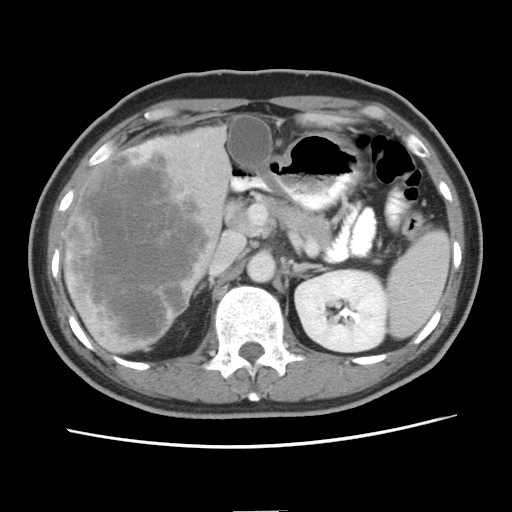 Abdomen; 512x512; CT image
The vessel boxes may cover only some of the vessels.
liver tumor: 65 151 210 343